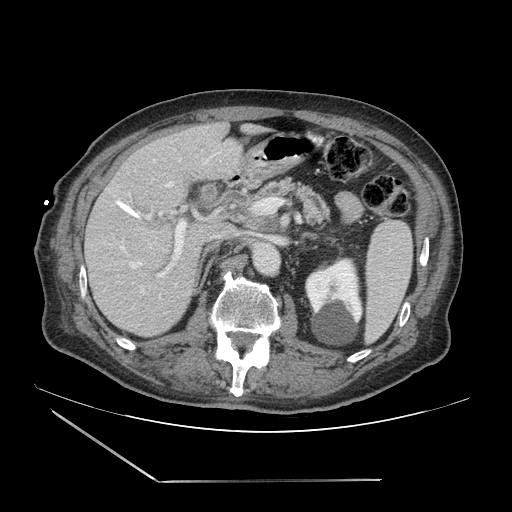
CT slice

The pancreas appears at box(259, 178, 330, 225).